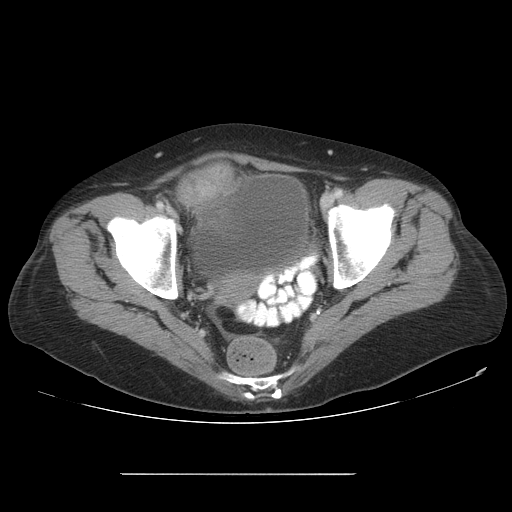
CT
{"colon_tumor": ["<box>176,162,233,205</box>"]}